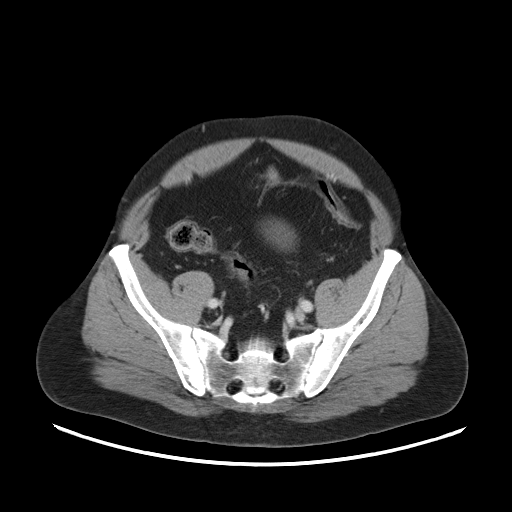
CT slice

<segmentation>
  <colon_tumor><bbox>268, 170, 277, 179</bbox></colon_tumor>
</segmentation>